FLAIR magnetic resonance.
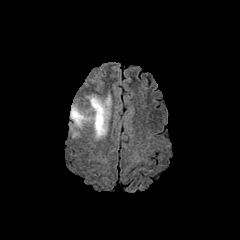
T1-weighted MR.
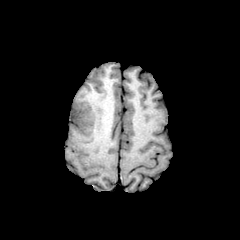
Post-contrast T1-weighted magnetic resonance.
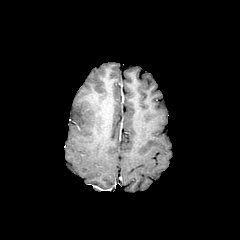
T2-weighted MRI.
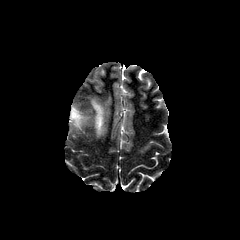
Image size 240x240; Brain
<segmentation>
  <edema>region(70, 96, 110, 136)</edema>
  <non-enhancing_tumor_core>region(96, 124, 104, 134)</non-enhancing_tumor_core>
</segmentation>